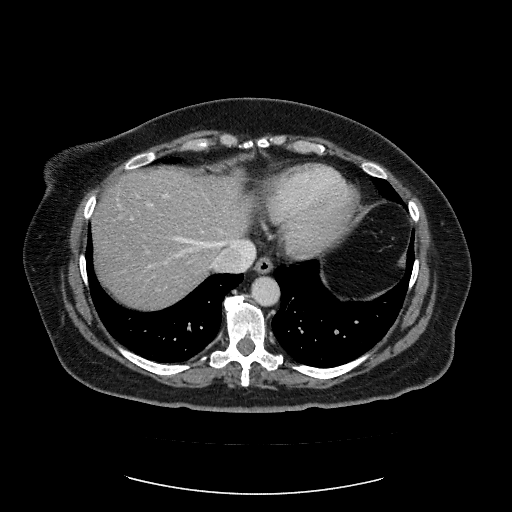
Abdomen; CT
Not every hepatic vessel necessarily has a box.
Hepatic vessel: (x1=150, y1=265, x2=153, y2=266), (x1=212, y1=264, x2=213, y2=266), (x1=175, y1=238, x2=224, y2=257), (x1=163, y1=261, x2=166, y2=264), (x1=147, y1=203, x2=152, y2=206), (x1=132, y1=217, x2=133, y2=219), (x1=146, y1=250, x2=149, y2=252), (x1=231, y1=239, x2=238, y2=244), (x1=163, y1=195, x2=168, y2=197).